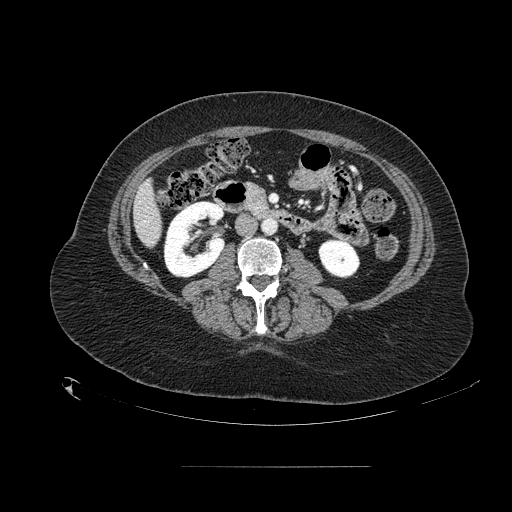
CT slice

The pancreas is bounded by [x1=246, y1=183, x2=271, y2=218].